CT slice, Abdomen
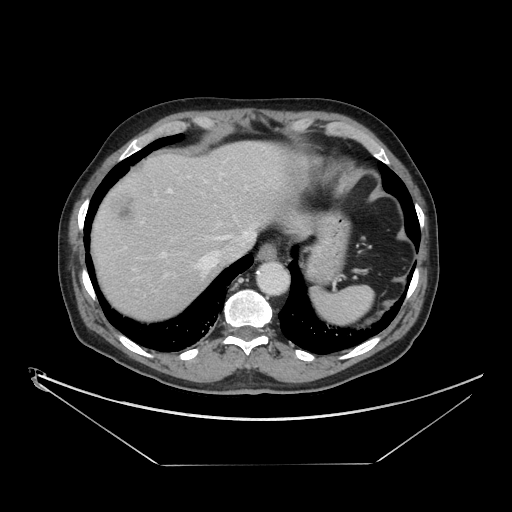 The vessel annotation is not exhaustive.
The liver tumor is at 115,196,137,222. 8 hepatic vessel regions are bounded by 141,221,143,223; 215,236,230,239; 217,223,220,224; 243,231,254,241; 197,251,218,274; 167,189,170,192; 161,253,166,257; 132,268,134,269.